CT
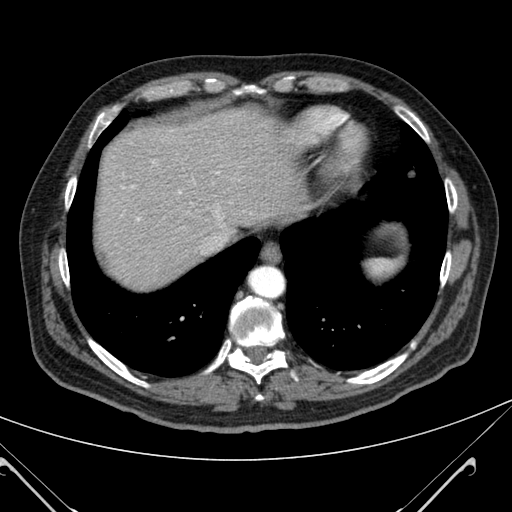
Segmented structures:
- liver: x1=95 y1=103 x2=301 y2=291